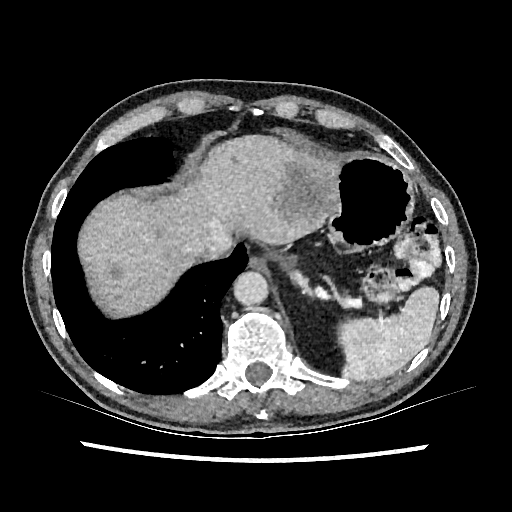

CT slice

Annotated regions:
• liver: {"x1": 83, "y1": 136, "x2": 338, "y2": 311}
• hepatic lesion: {"x1": 269, "y1": 160, "x2": 336, "y2": 226}, {"x1": 191, "y1": 172, "x2": 202, "y2": 185}, {"x1": 108, "y1": 263, "x2": 123, "y2": 280}, {"x1": 230, "y1": 155, "x2": 239, "y2": 165}